CT image, Field of view 700x700 mm

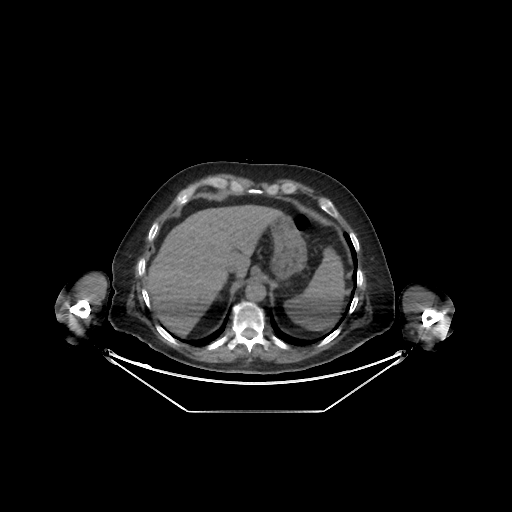

Liver: bounding box (142,205,278,334).